CT image.
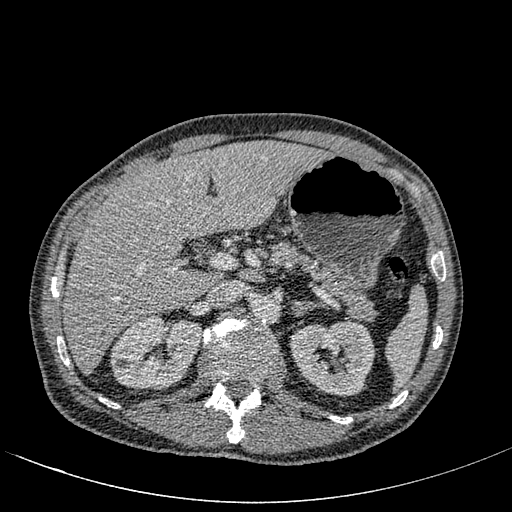

Kidney — left=290, top=321, right=374, bottom=395; left=111, top=316, right=202, bottom=388.
Liver — left=62, top=142, right=333, bottom=374.